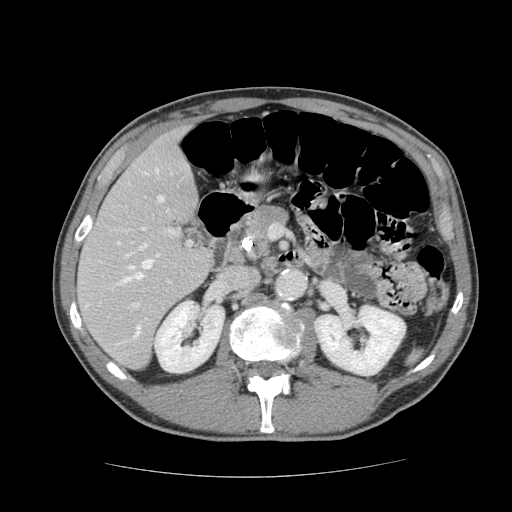
Computed tomography
Annotated regions:
* pancreatic tumor: rect(250, 206, 280, 234)
* pancreas: rect(228, 204, 290, 261)